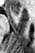
35x53, MRI slice, Hippocampus
{"anterior_hippocampus": ["rect(11, 6, 20, 15)"]}